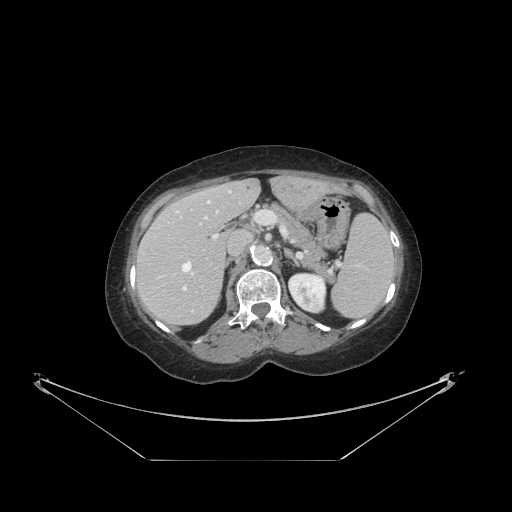

Abdomen; CT image
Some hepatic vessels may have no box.
Findings:
- hepatic vessel: l=254, t=210, r=275, b=223; l=207, t=200, r=209, b=202; l=281, t=227, r=281, b=230; l=182, t=261, r=190, b=270; l=183, t=287, r=185, b=289; l=205, t=217, r=206, b=219; l=216, t=211, r=218, b=213; l=191, t=273, r=192, b=274; l=213, t=234, r=217, b=238